FLAIR MR image.
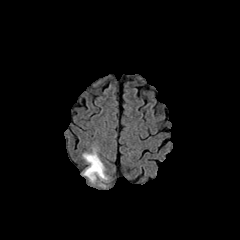
T1-weighted MRI.
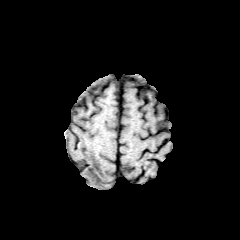
Post-contrast T1-weighted magnetic resonance.
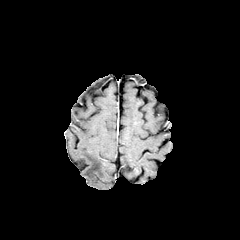
T2-weighted MRI.
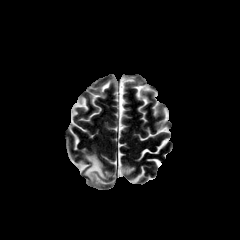
Brain; 240x240 px
The edema is located at (x1=82, y1=147, x2=110, y2=187).